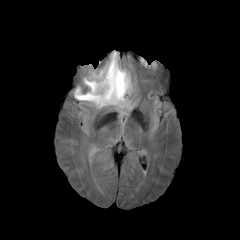
FLAIR MR.
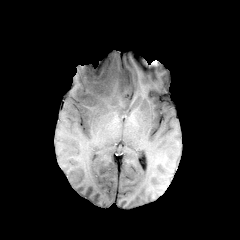
Same slice, T1-weighted magnetic resonance.
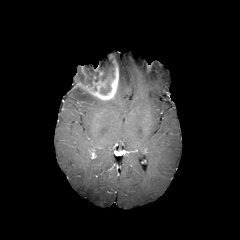
Post-contrast T1-weighted MR of the same slice.
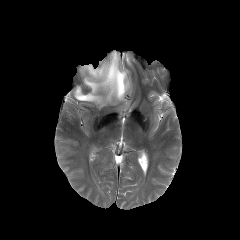
T2-weighted magnetic resonance.
Brain.
{"enhancing_tumor": [{"x1": 78, "y1": 65, "x2": 118, "y2": 100}], "edema": [{"x1": 73, "y1": 50, "x2": 135, "y2": 117}], "non-enhancing_tumor_core": [{"x1": 76, "y1": 54, "x2": 119, "y2": 94}]}